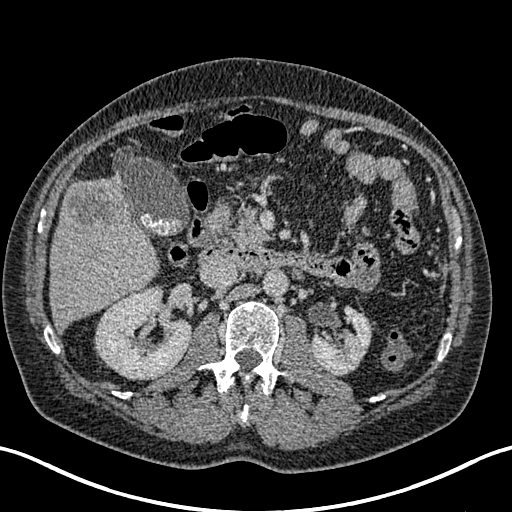

Abdomen, CT scan slice, Image size 512x512
{"kidney": ["(96, 288, 190, 378)", "(312, 308, 370, 374)"], "liver": ["(49, 178, 158, 331)"], "hepatic_lesion": ["(65, 182, 123, 227)"]}